FLAIR MR.
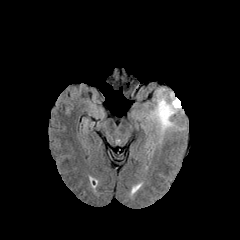
T1-weighted MR.
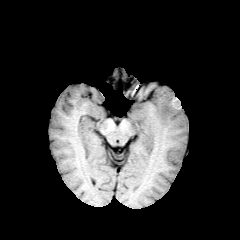
Post-contrast T1-weighted MRI.
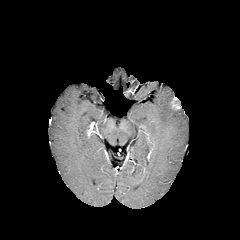
T2-weighted MR image.
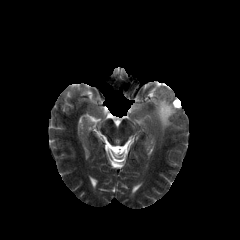
Brain
The enhancing tumor is located at <box>169,96,181,111</box>. The edema is at <box>135,87,186,140</box>.